CT image 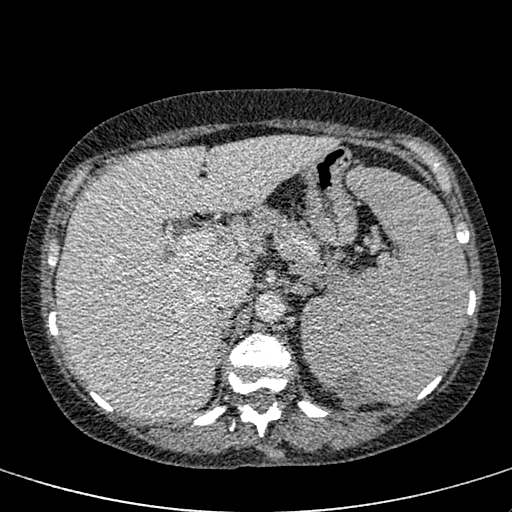
Liver: bounding box x1=58, y1=137, x2=336, y2=420.